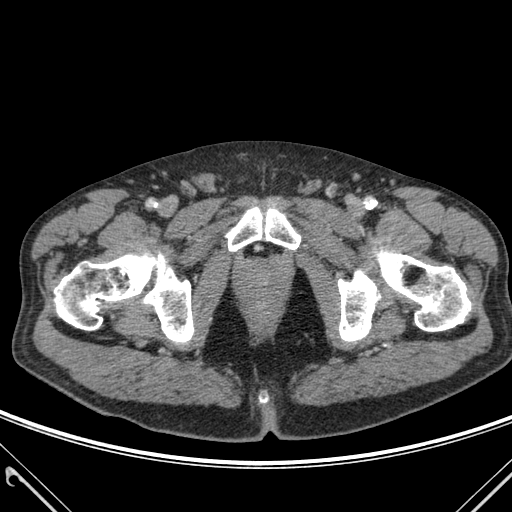

CT

bone:
  - rect(54, 254, 193, 342)
  - rect(378, 250, 470, 331)
  - rect(338, 271, 380, 341)
  - rect(226, 207, 300, 251)